Abdomen; CT; Field of view 496x496 mm

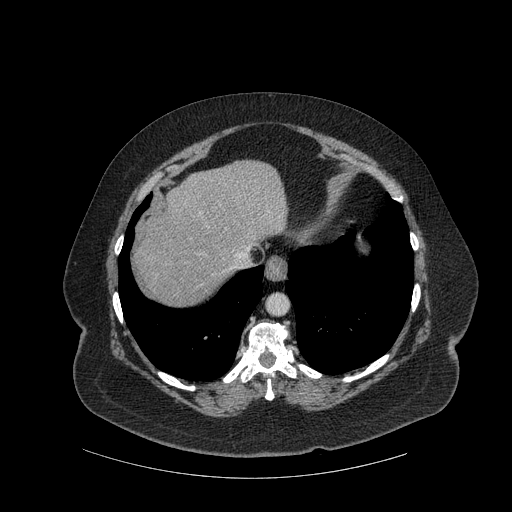

9 bone regions are bounded by {"x1": 410, "y1": 233, "x2": 418, "y2": 249}, {"x1": 343, "y1": 355, "x2": 388, "y2": 381}, {"x1": 113, "y1": 292, "x2": 122, "y2": 322}, {"x1": 158, "y1": 372, "x2": 194, "y2": 390}, {"x1": 223, "y1": 323, "x2": 296, "y2": 382}, {"x1": 411, "y1": 284, "x2": 420, "y2": 311}, {"x1": 298, "y1": 364, "x2": 321, "y2": 378}, {"x1": 115, "y1": 237, "x2": 122, "y2": 254}, {"x1": 265, "y1": 379, "x2": 273, "y2": 399}. The liver lies within {"x1": 134, "y1": 160, "x2": 288, "y2": 307}. 2 lung regions appear at {"x1": 119, "y1": 195, "x2": 263, "y2": 380}, {"x1": 285, "y1": 194, "x2": 413, "y2": 374}.